Slice 79 of 164. Computed tomography. Field of view 422x422 mm. 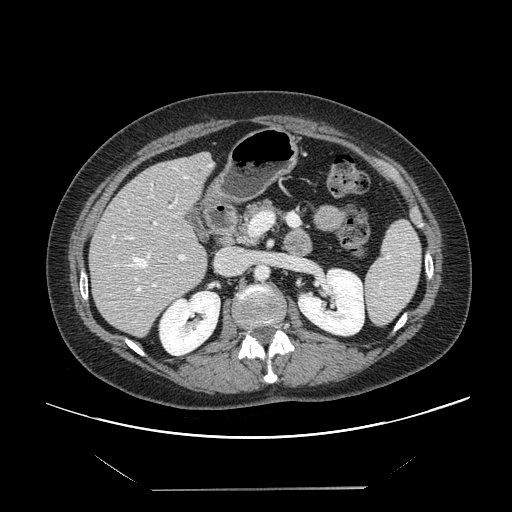
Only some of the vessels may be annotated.
Principal 15 of 17 hepatic vessel regions at bbox(111, 234, 116, 241); bbox(123, 201, 129, 211); bbox(151, 283, 156, 286); bbox(134, 277, 137, 281); bbox(178, 254, 186, 261); bbox(149, 194, 153, 198); bbox(249, 213, 261, 234); bbox(153, 221, 157, 225); bbox(113, 263, 119, 265); bbox(125, 251, 150, 269); bbox(215, 248, 244, 274); bbox(168, 196, 177, 207); bbox(123, 234, 134, 239); bbox(150, 183, 151, 188); bbox(135, 285, 145, 295).